Computed tomography

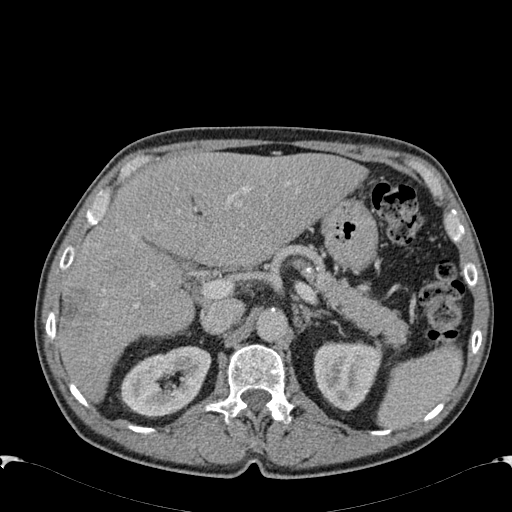

kidney:
  - [314,343,381,409]
  - [121,346,210,415]
liver:
  - [60,152,367,403]
hepatic_lesion:
  - [61,289,94,334]